Field of view 240x240 mm.
FLAIR MRI.
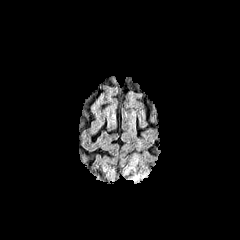
T1-weighted magnetic resonance.
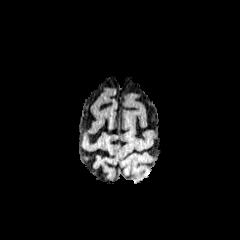
Post-contrast T1-weighted magnetic resonance.
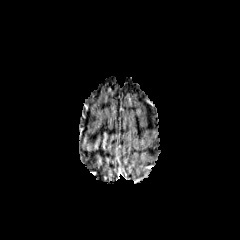
T2-weighted MRI.
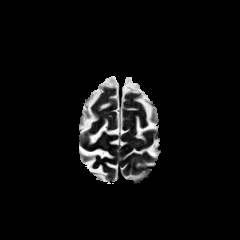
Edema — <bbox>129, 165, 149, 183</bbox>.